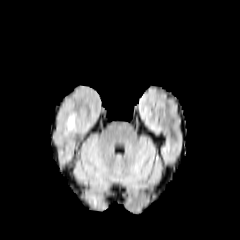
FLAIR MRI.
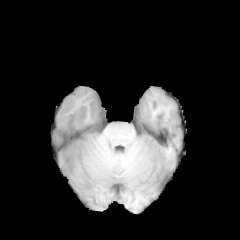
T1-weighted MR.
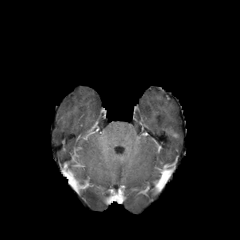
Post-contrast T1-weighted MR of the same slice.
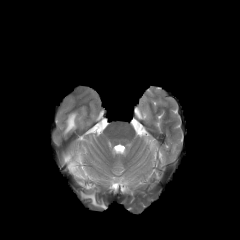
T2-weighted MR.
Head
Edema = box=[65, 113, 76, 132].